FLAIR MRI.
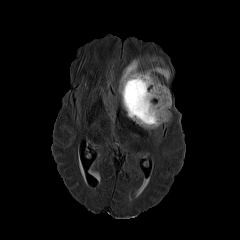
T1-weighted magnetic resonance.
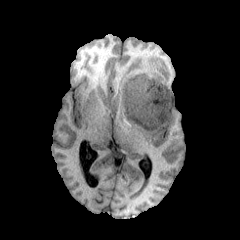
Post-contrast T1-weighted MR.
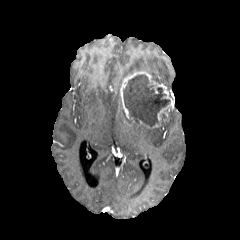
T2-weighted MR image.
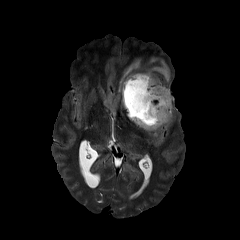
Brain
• edema: region(141, 123, 161, 132); region(117, 54, 170, 93)
• enhancing tumor: region(120, 71, 173, 127)
• non-enhancing tumor core: region(123, 75, 170, 126)